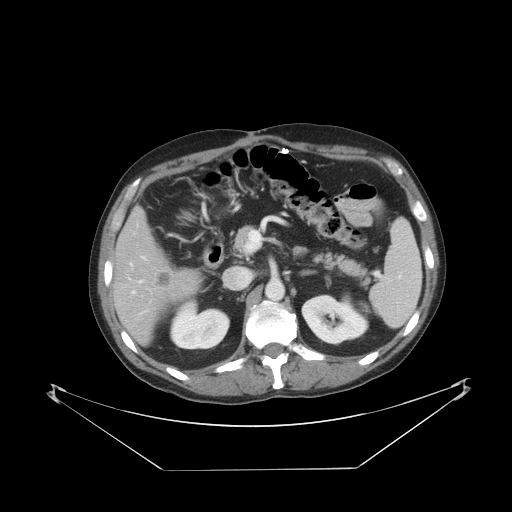

CT image
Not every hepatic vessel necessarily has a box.
5 hepatic vessel regions appear at 132, 290, 135, 293; 138, 309, 151, 316; 130, 263, 133, 268; 137, 280, 143, 282; 141, 256, 146, 260. The liver tumor is located at 157, 272, 171, 287.